CT scan slice

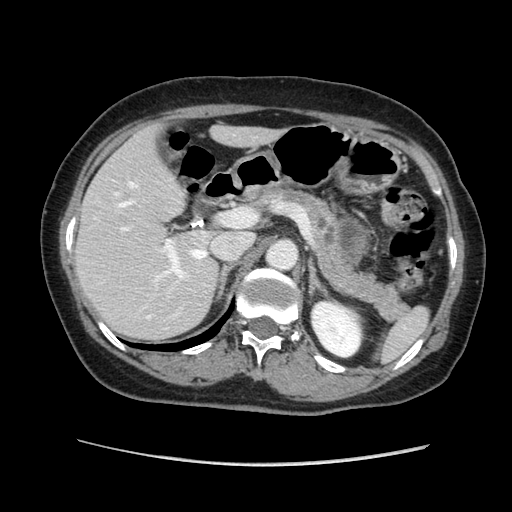 The pancreas is located at 256:185:410:323. The pancreatic tumor is bounded by 316:217:361:263.